Abdomen. Slice 32/134. Computed tomography.
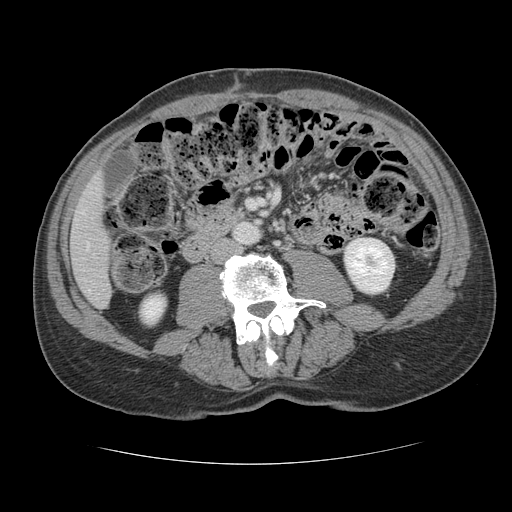

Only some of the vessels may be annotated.
hepatic_vessel:
  - (x1=81, y1=210, x2=83, y2=212)
  - (x1=86, y1=242, x2=89, y2=248)